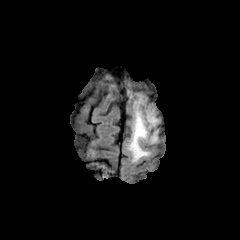
FLAIR MR.
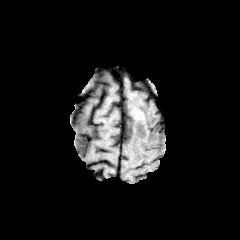
T1-weighted magnetic resonance of the same slice.
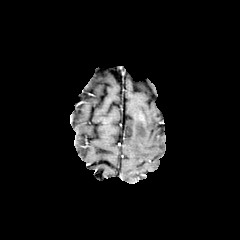
Post-contrast T1-weighted magnetic resonance.
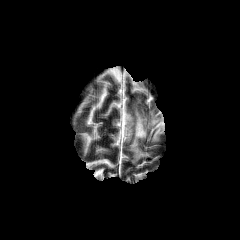
T2-weighted MRI.
Head
Edema: (127,98,159,162).